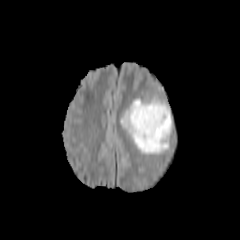
FLAIR MRI.
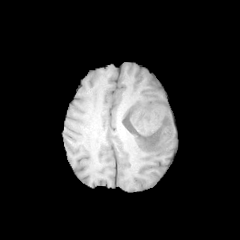
Same slice, T1-weighted MR image.
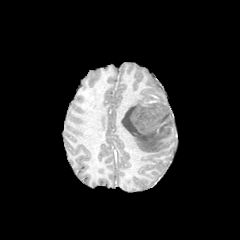
Post-contrast T1-weighted MRI.
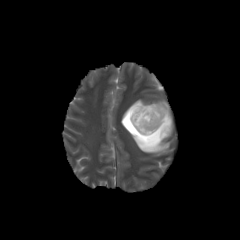
Same slice, T2-weighted magnetic resonance.
Image size 240x240
* edema: 119,97,170,154; 153,100,171,114
* non-enhancing tumor core: 121,102,172,140